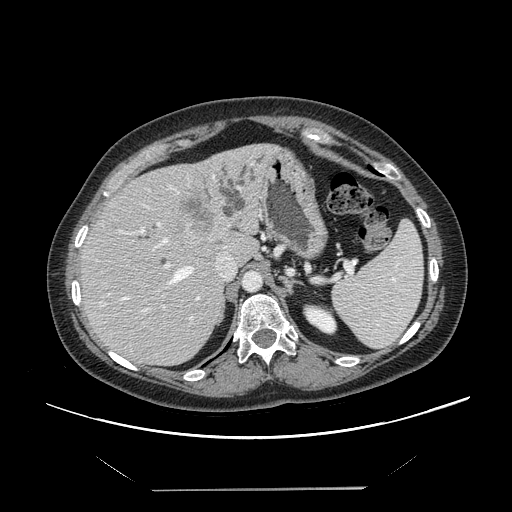 CT scan slice. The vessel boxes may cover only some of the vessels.
<segmentation>
  <hepatic_vessel>(left=120, top=296, right=129, bottom=300), (left=187, top=316, right=194, bottom=320), (left=165, top=266, right=194, bottom=285), (left=142, top=309, right=148, bottom=313), (left=211, top=175, right=215, bottom=180), (left=157, top=223, right=162, bottom=227), (left=138, top=227, right=144, bottom=233), (left=215, top=245, right=235, bottom=279), (left=164, top=263, right=170, bottom=268), (left=196, top=297, right=197, bottom=299), (left=121, top=231, right=133, bottom=233), (left=162, top=305, right=165, bottom=307), (left=98, top=302, right=105, bottom=305), (left=152, top=237, right=168, bottom=250)</hepatic_vessel>
  <liver_tumor>(left=170, top=187, right=222, bottom=241)</liver_tumor>
</segmentation>